Image size 240x240, Head
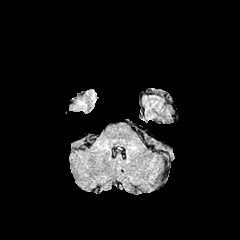
FLAIR MR image.
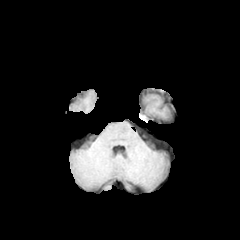
T1-weighted magnetic resonance.
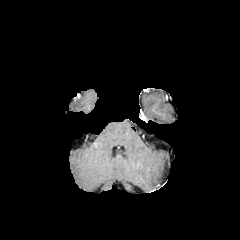
Post-contrast T1-weighted MR image.
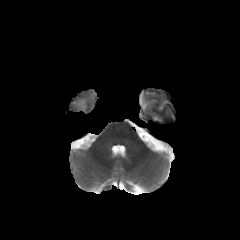
T2-weighted MRI of the same slice.
The edema is located at bbox(74, 98, 87, 109).